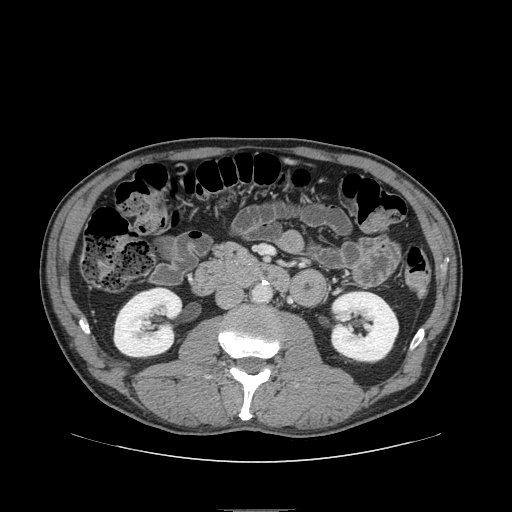 Computed tomography.

Findings:
* pancreas: box=[214, 243, 250, 260]